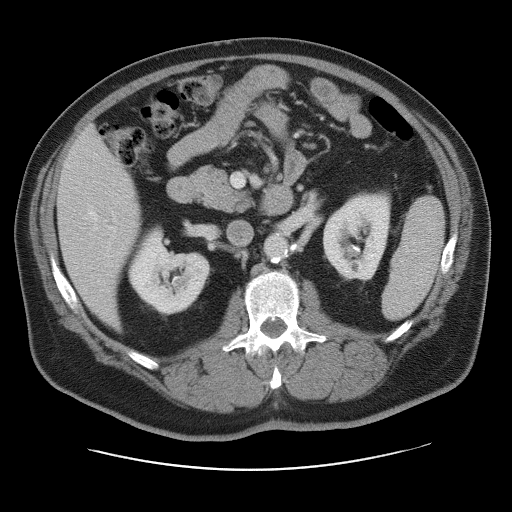
CT image. Image size 512x512. Abdomen.
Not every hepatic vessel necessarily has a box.
<segmentation>
  <hepatic_vessel>(89,209,96,220), (108,226,115,231), (231,175,243,186), (92,226,95,229)</hepatic_vessel>
</segmentation>